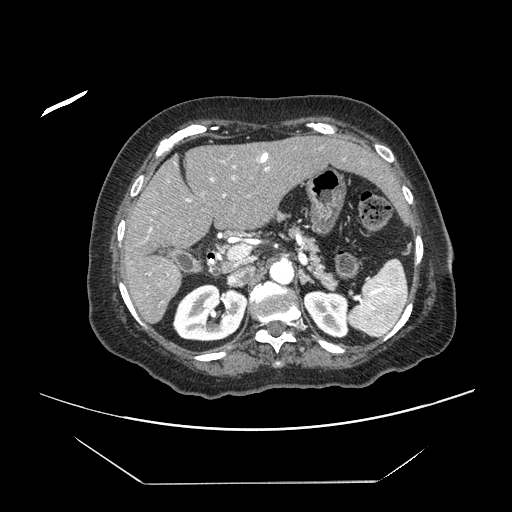
Image size 512x512. CT image.
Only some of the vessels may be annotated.
The hepatic vessel is bounded by left=229, top=244, right=250, bottom=264.